Head; Field of view 240x240 mm; Slice 98 of 155
FLAIR MR image.
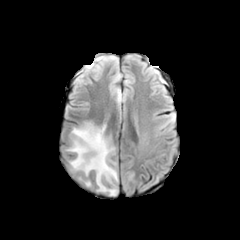
T1-weighted MR image.
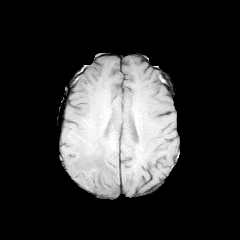
Post-contrast T1-weighted MRI.
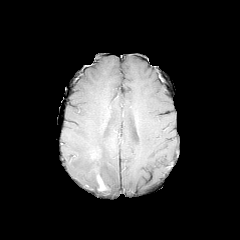
T2-weighted MR image.
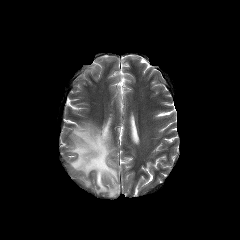
• edema: (68,122,118,195)
• enhancing tumor: (98,176,104,189)